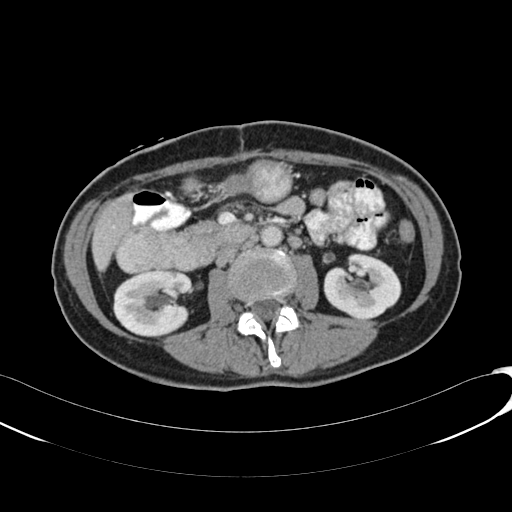
Computed tomography; 512x512 px
The liver is located at x1=92, y1=193, x2=133, y2=270. 2 kidney regions are bounded by x1=325, y1=255, x2=400, y2=318; x1=115, y1=271, x2=186, y2=335.